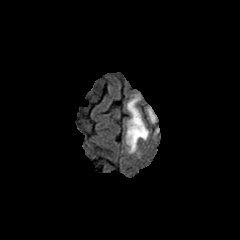
FLAIR MRI.
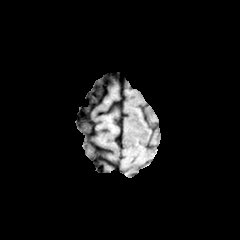
T1-weighted MR image.
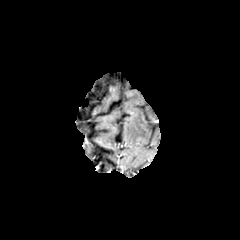
Same slice, post-contrast T1-weighted MR image.
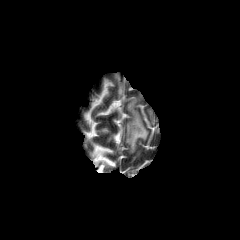
T2-weighted MR image.
Image size 240x240 | Head
The edema lies within x1=124 y1=94 x2=159 y2=153.